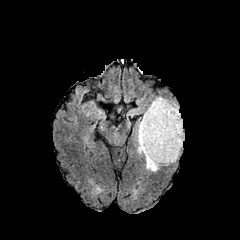
FLAIR MRI.
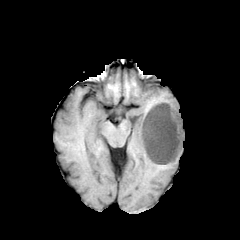
Same slice, T1-weighted MRI.
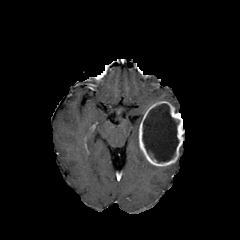
Post-contrast T1-weighted MR.
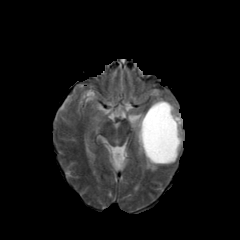
T2-weighted MR image.
Brain
Edema = x1=133, y1=117, x2=158, y2=171; x1=127, y1=110, x2=146, y2=116; x1=150, y1=96, x2=178, y2=111.
Non-enhancing tumor core = x1=143, y1=104, x2=178, y2=162.
Enhancing tumor = x1=138, y1=100, x2=184, y2=166.